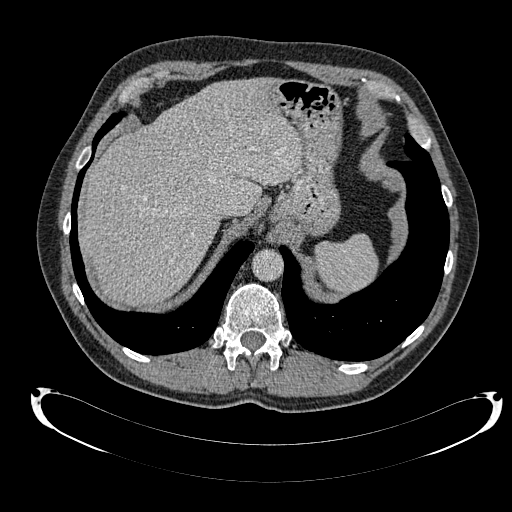
Liver | CT
liver: (83, 78, 301, 305)